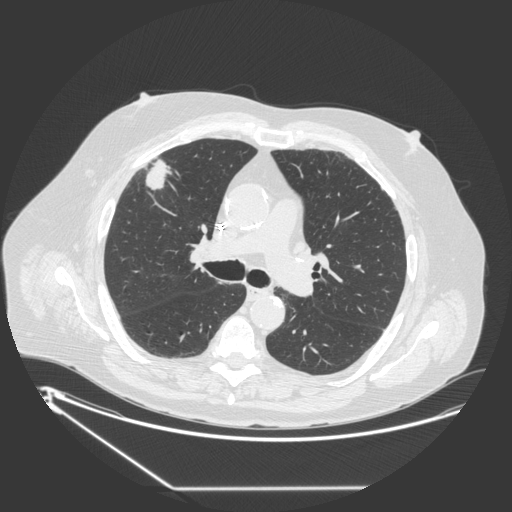

CT image | Thorax
Lung tumor — 145,157,171,189.